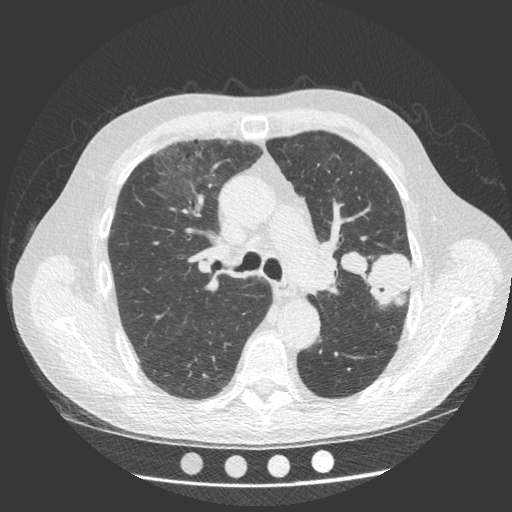 CT
The lung tumor appears at 341:251:411:309.